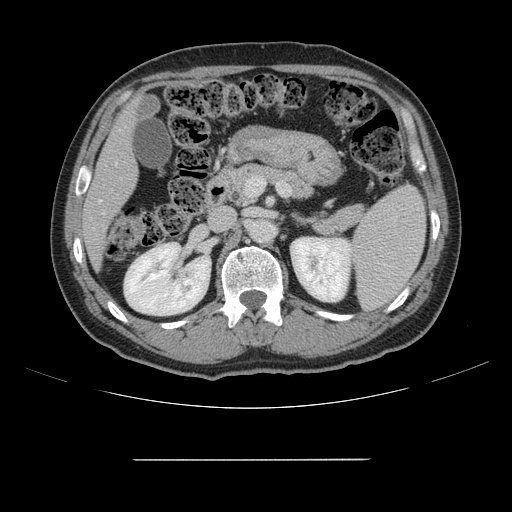
CT.

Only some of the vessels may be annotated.
Annotated regions:
- hepatic vessel: 102:211:104:213, 99:200:100:202